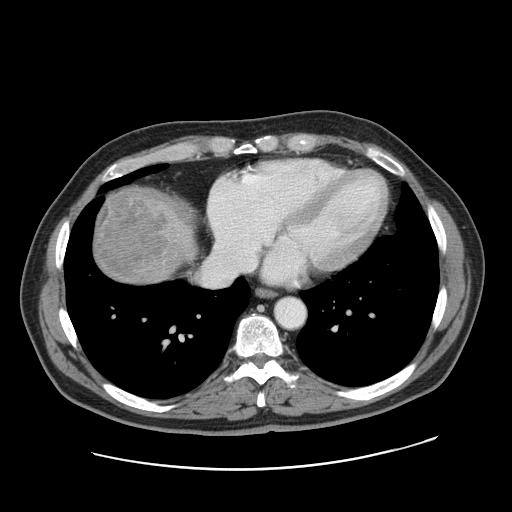

512x512. CT slice. Liver. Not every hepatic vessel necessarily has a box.
<segmentation>
  <liver_tumor>bbox(96, 189, 163, 282)</liver_tumor>
</segmentation>